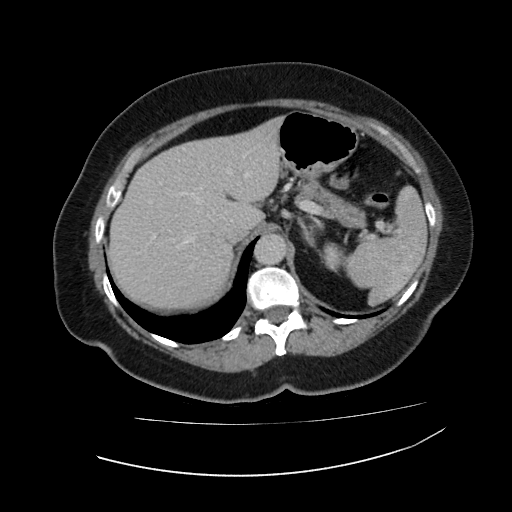
CT
kidney: x1=325, y1=247, x2=338, y2=268 | liver: x1=108, y1=117, x2=282, y2=308